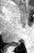
MRI slice. Medial temporal lobe.
2 posterior hippocampus regions are located at 10 42 21 45, 6 45 9 47.